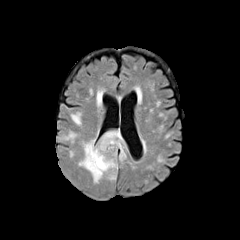
FLAIR MR image.
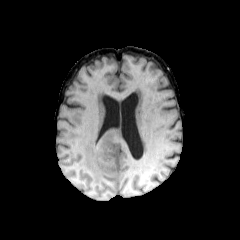
Same slice, T1-weighted MR image.
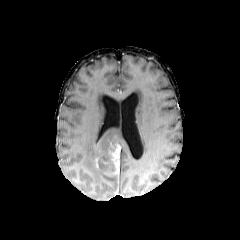
Post-contrast T1-weighted magnetic resonance of the same slice.
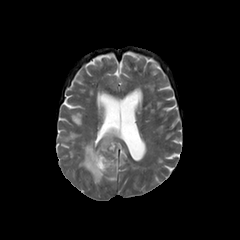
T2-weighted MR.
2 edema regions appear at (78, 128, 127, 183), (60, 131, 78, 143). The non-enhancing tumor core lies within (96, 152, 114, 172). The enhancing tumor is bounded by (104, 144, 120, 178).